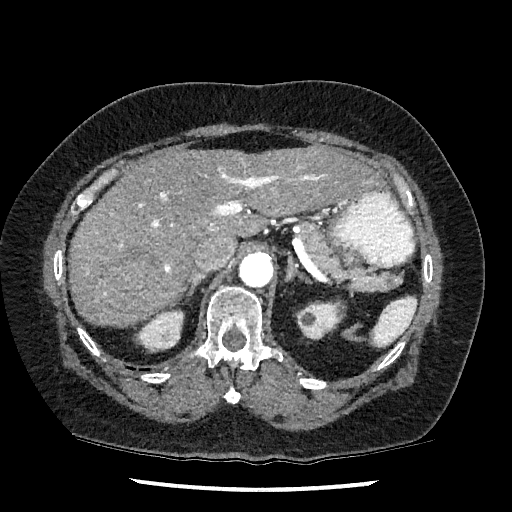

CT scan slice, 512x512

kidney: [x1=306, y1=303, x2=339, y2=338], [x1=139, y1=311, x2=182, y2=350] | liver: [x1=69, y1=146, x2=387, y2=325]